CT scan slice; Slice 20 of 48
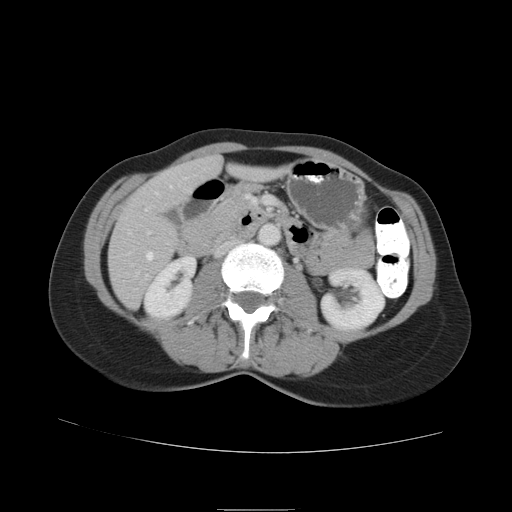

2 pancreas regions are bounded by (left=304, top=228, right=376, bottom=276), (left=184, top=193, right=248, bottom=250).